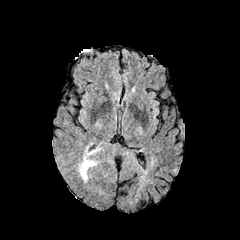
FLAIR MRI.
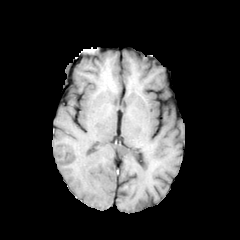
T1-weighted MR.
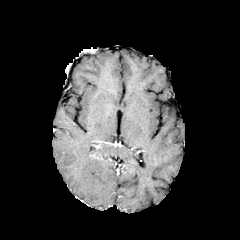
Post-contrast T1-weighted MR image.
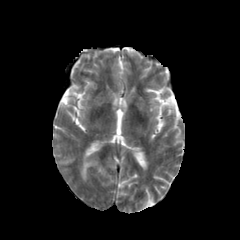
T2-weighted MR.
Brain; 240x240
The edema is at bbox(80, 151, 97, 180).